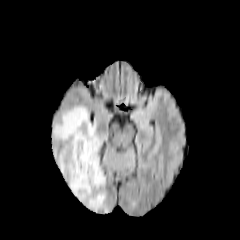
FLAIR MRI.
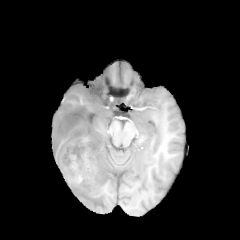
T1-weighted MR image.
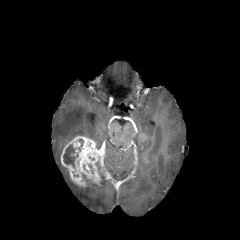
Post-contrast T1-weighted MR.
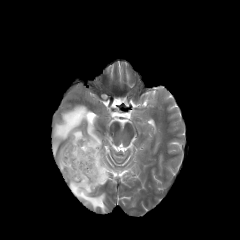
T2-weighted MR image.
Head
{"non-enhancing_tumor_core": ["<bbox>63, 144, 78, 168</bbox>", "<bbox>82, 174, 97, 185</bbox>"], "enhancing_tumor": ["<bbox>60, 136, 106, 187</bbox>"], "edema": ["<bbox>51, 105, 107, 212</bbox>"]}